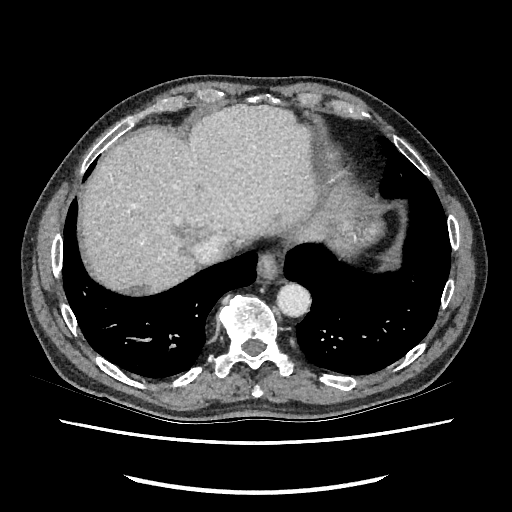

Abdomen, Image size 512x512, CT image
3 focal liver lesion regions are located at [272, 214, 279, 223], [172, 223, 208, 255], [129, 285, 148, 294]. The liver lies within [81, 104, 316, 294].